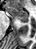
36x49 px. MRI. Medial temporal lobe.

Posterior hippocampus = [20,22,26,23].
Anterior hippocampus = [8,6,28,21].